FLAIR MR.
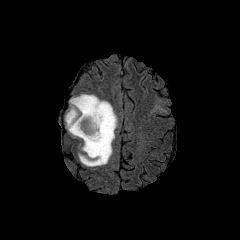
T1-weighted MRI.
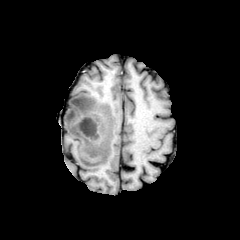
Post-contrast T1-weighted magnetic resonance.
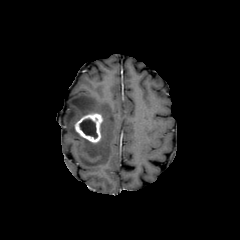
T2-weighted magnetic resonance.
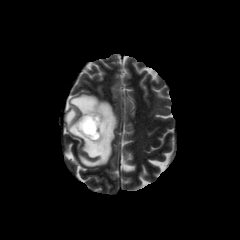
Head.
The edema lies within (64, 94, 117, 167). 2 non-enhancing tumor core regions are located at (98, 114, 105, 143), (80, 119, 97, 137). The enhancing tumor is located at (74, 112, 103, 143).